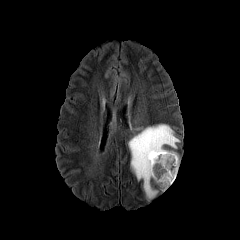
FLAIR MRI.
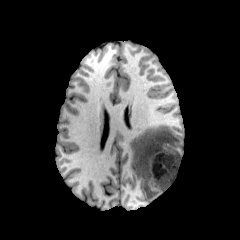
T1-weighted MR.
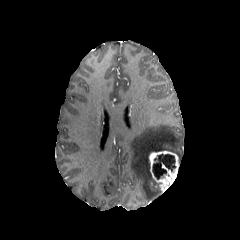
Same slice, post-contrast T1-weighted MR image.
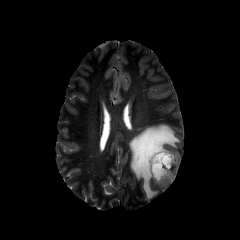
T2-weighted magnetic resonance.
Head, 240x240
2 non-enhancing tumor core regions are bounded by (x1=152, y1=153, x2=176, y2=180), (x1=151, y1=179, x2=162, y2=193). The edema lies within (x1=128, y1=124, x2=179, y2=201). The enhancing tumor is bounded by (x1=148, y1=151, x2=179, y2=192).